FLAIR MR.
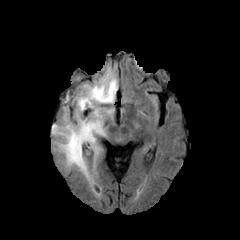
T1-weighted MR.
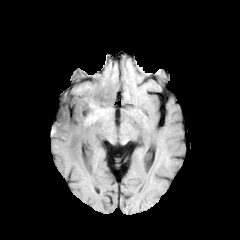
Post-contrast T1-weighted MR image.
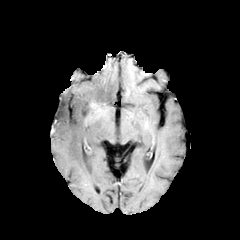
T2-weighted MR image.
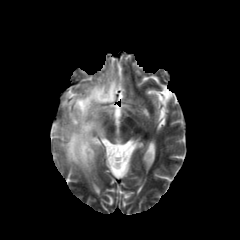
240x240
Annotated regions:
* edema: box=[52, 64, 118, 183]